FLAIR MRI.
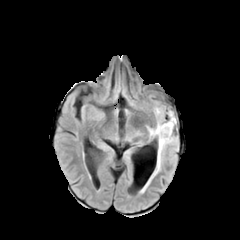
T1-weighted magnetic resonance.
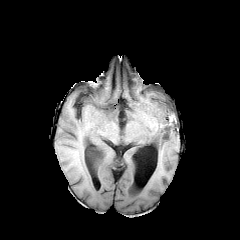
Post-contrast T1-weighted magnetic resonance.
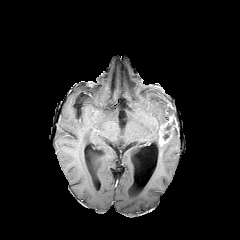
T2-weighted MR.
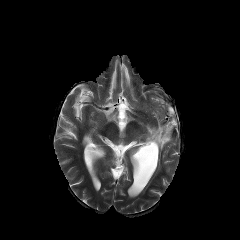
Head
edema:
  - (146,106,178,175)
non-enhancing_tumor_core:
  - (163,118,176,139)
enhancing_tumor:
  - (158,122,169,145)